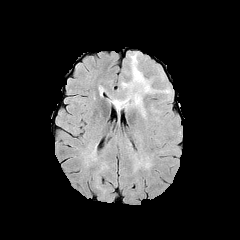
FLAIR MR image.
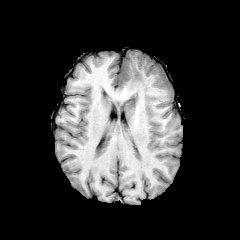
Same slice, T1-weighted MR.
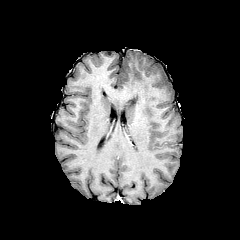
Post-contrast T1-weighted MR of the same slice.
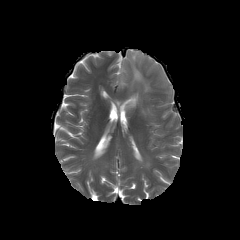
T2-weighted MR image of the same slice.
Brain.
edema: box(113, 51, 153, 113)